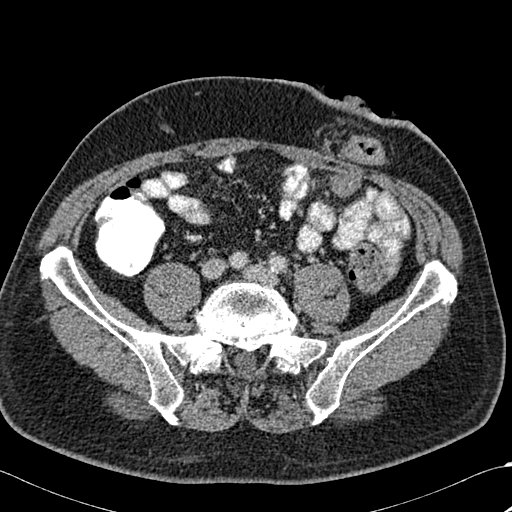 Image size 512x512. Computed tomography. 2 bone regions are located at region(40, 246, 326, 424); region(306, 261, 456, 424).